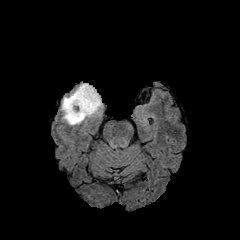
FLAIR MRI.
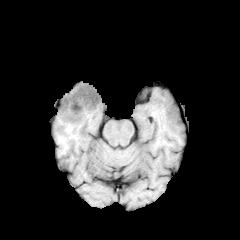
T1-weighted MRI of the same slice.
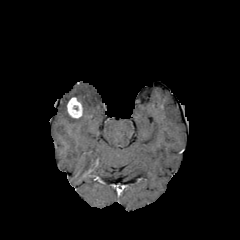
Post-contrast T1-weighted MR image.
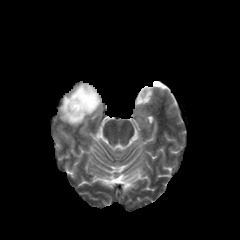
Same slice, T2-weighted MRI.
Head; 240x240
Edema = box(60, 83, 102, 125).
Enhancing tumor = box(67, 97, 85, 120).